512x512 px. CT scan slice. Slice 34 of 84.
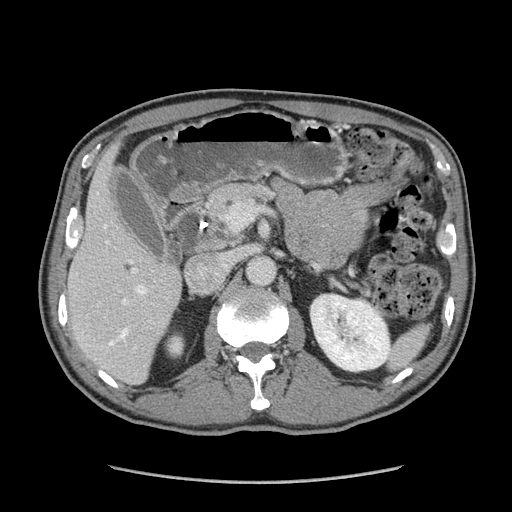
Pancreatic tumor — x1=180, y1=212, x2=225, y2=247.
Pancreas — x1=168, y1=181, x2=275, y2=260.